Image width 405 mm | CT | Abdomen | Slice 32 of 61 | 512x512

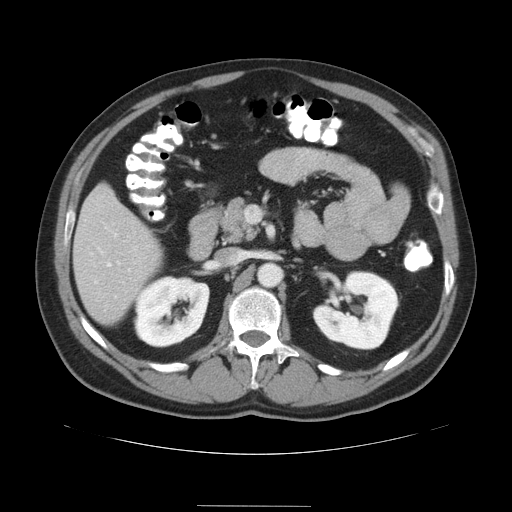

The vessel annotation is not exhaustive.
hepatic vessel: 95,281,97,283; 133,247,136,250; 107,263,110,266; 117,262,120,264; 90,253,93,255; 94,243,95,245; 114,234,116,237; 98,248,102,253; 115,295,116,298; 128,269,130,272